Slice index 367. Computed tomography. 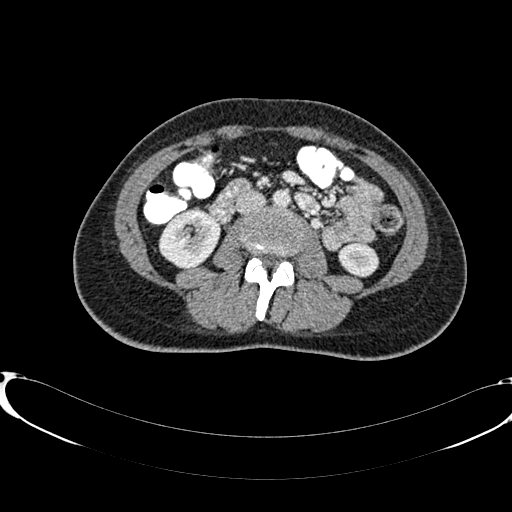
Kidney at (340, 244, 376, 275), (160, 211, 219, 267).